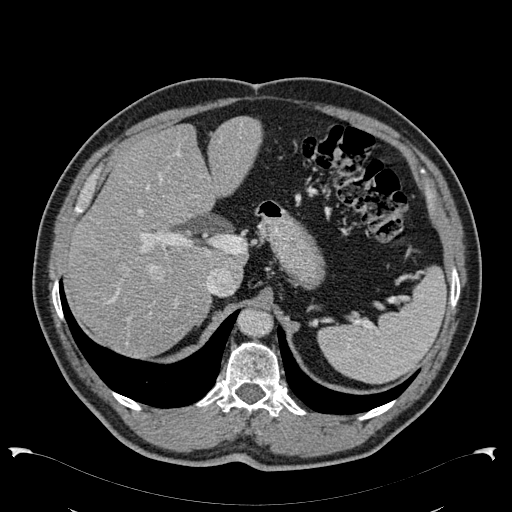 Liver, CT slice
<segmentation>
  <liver><box>67,117,261,355</box></liver>
</segmentation>